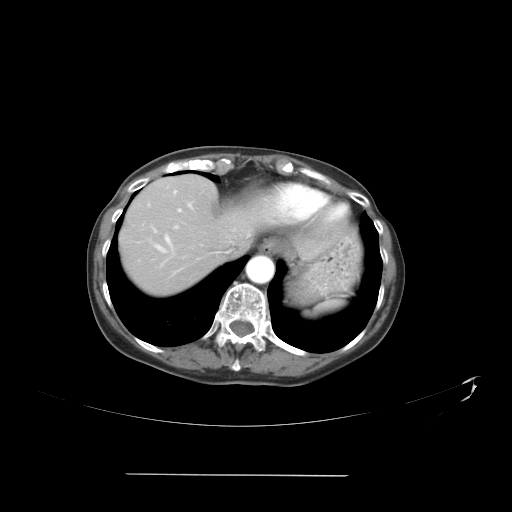 Liver; Computed tomography
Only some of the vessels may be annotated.
<segmentation>
  <hepatic_vessel>177,209,180,211; 165,235,172,247; 174,226,177,228; 247,233,249,236; 152,227,156,232; 155,244,165,252</hepatic_vessel>
</segmentation>